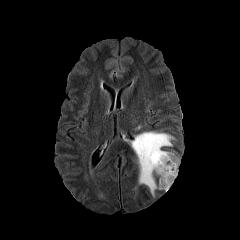
FLAIR MR.
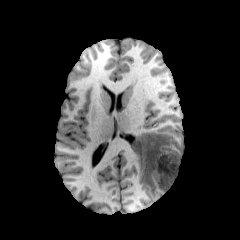
T1-weighted magnetic resonance.
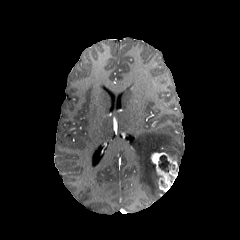
Same slice, post-contrast T1-weighted MRI.
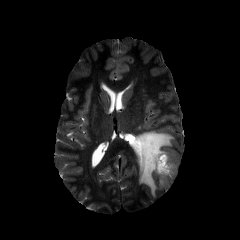
T2-weighted MR image.
Image size 240x240
The non-enhancing tumor core appears at box=[158, 155, 170, 172]. The enhancing tumor is at box=[150, 152, 178, 190]. The edema lies within box=[130, 132, 174, 198].